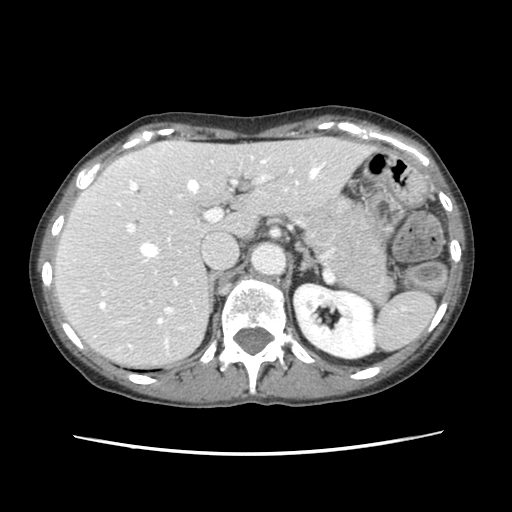
CT slice. Abdomen. <segmentation>
  <spleen>375:293:435:350</spleen>
</segmentation>